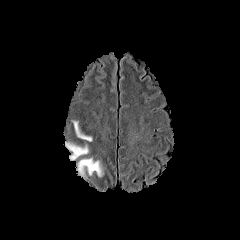
FLAIR magnetic resonance.
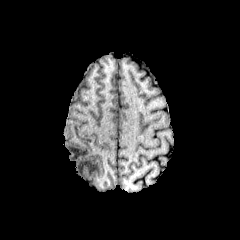
T1-weighted MRI.
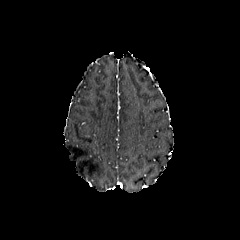
Post-contrast T1-weighted magnetic resonance of the same slice.
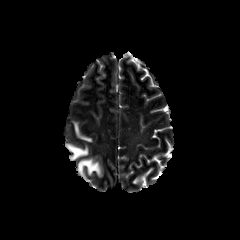
T2-weighted MR image of the same slice.
Head
Edema — [x1=76, y1=158, x2=102, y2=178], [x1=65, y1=142, x2=88, y2=160], [x1=71, y1=121, x2=92, y2=141].